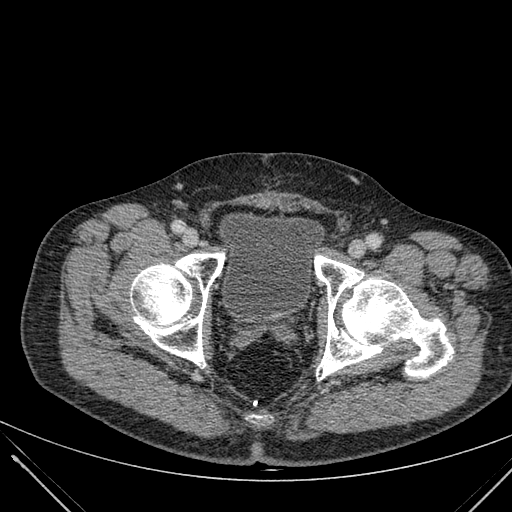
Image size 512x512; CT image
Urinary bladder — {"x1": 220, "y1": 213, "x2": 324, "y2": 316}.